CT slice; 512x512 px
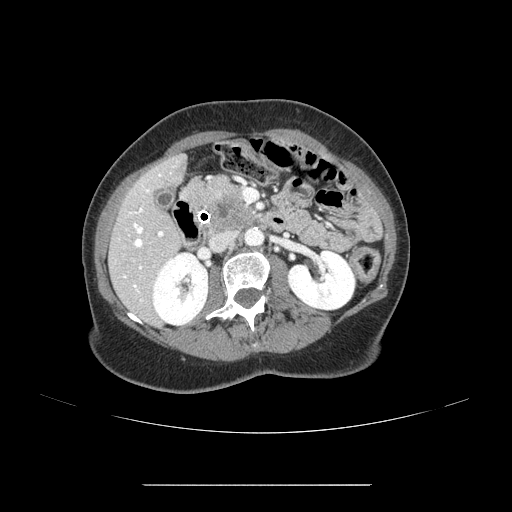

The pancreatic tumor is bounded by [209,196,257,229]. The pancreas is located at [184,178,258,242].